Computed tomography; Liver

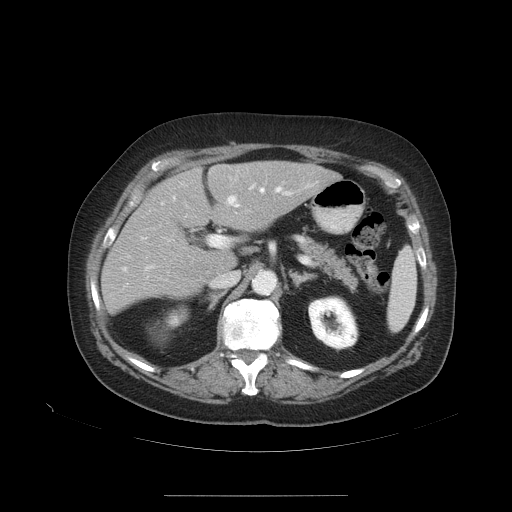

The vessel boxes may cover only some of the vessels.
Annotated regions:
- hepatic vessel: [208, 235, 228, 247], [145, 266, 151, 269], [226, 196, 237, 206], [161, 203, 162, 204], [250, 183, 255, 189], [260, 188, 263, 192], [141, 237, 144, 239], [220, 277, 234, 285], [173, 197, 174, 199], [275, 188, 290, 195], [168, 240, 171, 240], [122, 268, 125, 270]